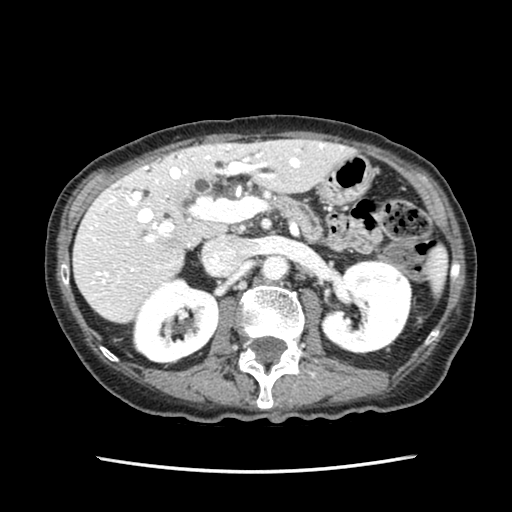

512x512 | CT slice | Abdomen

Pancreas: bounding box box(274, 199, 321, 242).